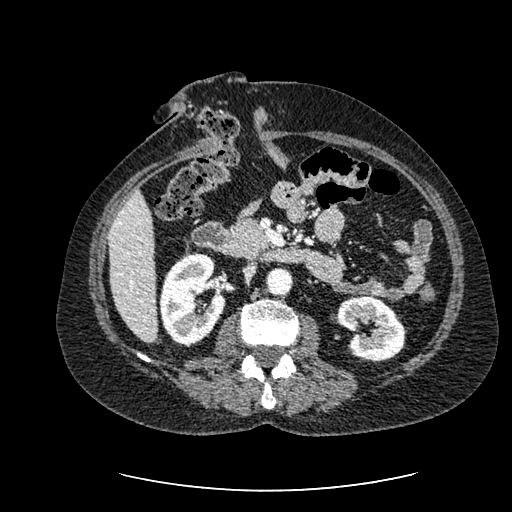 CT slice, 512x512

Segmented structures:
- kidney: 160 254 224 344, 338 297 404 360
- liver: 109 188 157 341